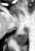 Image size 35x51, MR
Posterior hippocampus — {"x1": 15, "y1": 30, "x2": 27, "y2": 45}.